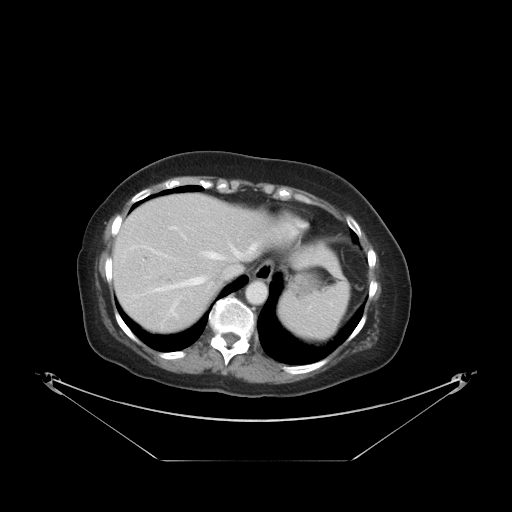

512x512 px. CT image.

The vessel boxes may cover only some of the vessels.
{
  "hepatic_vessel": [
    "x1=206, y1=248, x2=247, y2=260",
    "x1=157, y1=277, x2=205, y2=290",
    "x1=223, y1=260, x2=243, y2=277",
    "x1=171, y1=227, x2=175, y2=228",
    "x1=249, y1=242, x2=259, y2=252",
    "x1=173, y1=312, x2=176, y2=316",
    "x1=150, y1=249, x2=153, y2=250"
  ]
}